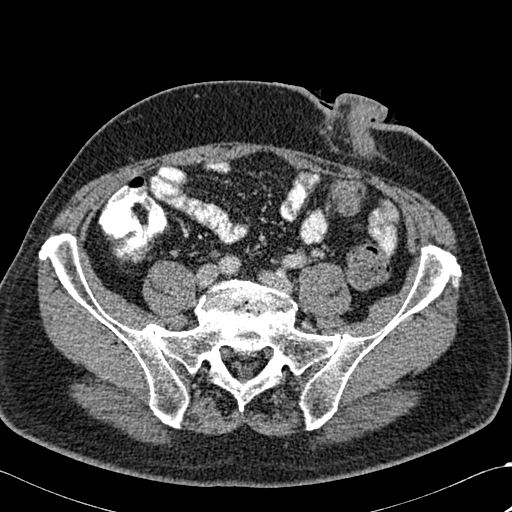 CT. bone: region(39, 233, 460, 429)